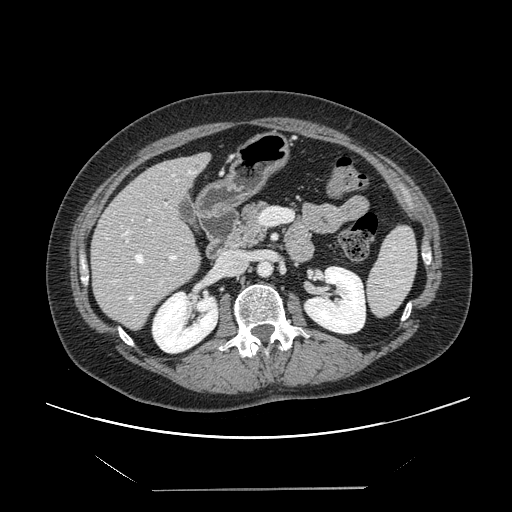

CT scan slice; 512x512 px

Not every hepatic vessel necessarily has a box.
12 hepatic vessel regions are located at [134,252,144,264], [159,281,161,285], [168,253,177,260], [207,251,243,281], [164,204,167,206], [147,219,151,221], [131,218,132,220], [104,235,108,239], [127,295,134,301], [122,229,131,243], [129,277,131,280], [113,280,119,282].